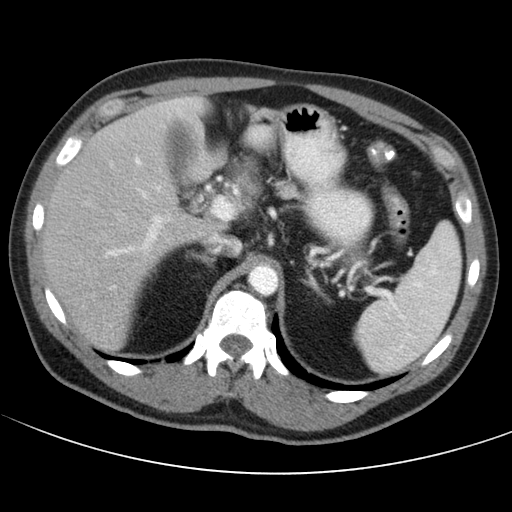
Liver, Computed tomography
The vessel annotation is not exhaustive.
* hepatic vessel: (left=105, top=248, right=130, bottom=255), (left=141, top=192, right=144, bottom=195), (left=145, top=216, right=159, bottom=243), (left=135, top=158, right=139, bottom=163)